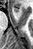

Magnetic resonance
<segmentation>
  <anterior_hippocampus>left=14, top=8, right=18, bottom=12</anterior_hippocampus>
</segmentation>